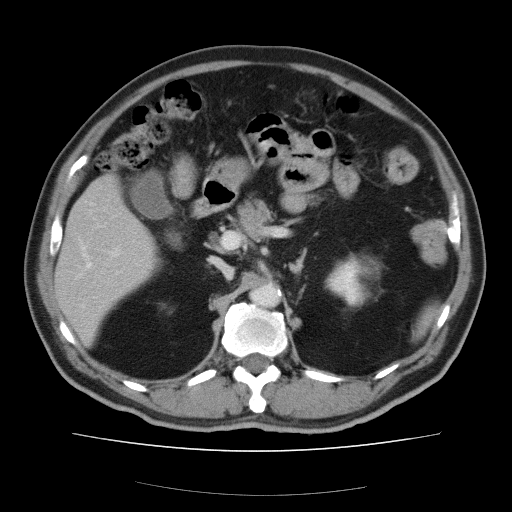 Computed tomography
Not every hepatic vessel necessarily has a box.
hepatic_vessel:
  - x1=82 y1=304 x2=82 y2=307
  - x1=85 y1=261 x2=90 y2=266
  - x1=112 y1=252 x2=114 y2=254
  - x1=80 y1=242 x2=85 y2=256
liver_tumor:
  - x1=177 y1=163 x2=191 y2=194